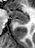 MRI slice

The posterior hippocampus is located at {"x1": 15, "y1": 18, "x2": 29, "y2": 24}. The anterior hippocampus is at {"x1": 9, "y1": 8, "x2": 30, "y2": 17}.